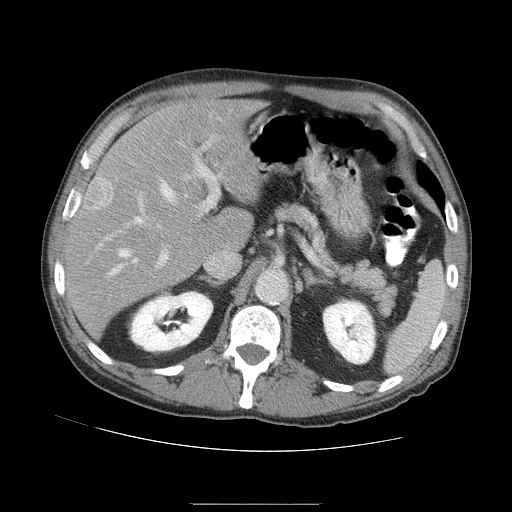 512x512 px. Computed tomography. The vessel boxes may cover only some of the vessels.
Segmented structures:
* liver tumor: (83, 177, 115, 211)
* hepatic vessel: (157, 225, 160, 227), (202, 135, 215, 148), (119, 249, 129, 256), (109, 264, 122, 274), (134, 192, 145, 223), (160, 180, 174, 202), (193, 154, 220, 216), (156, 247, 168, 267), (104, 234, 114, 240), (133, 258, 137, 262), (97, 245, 100, 247)